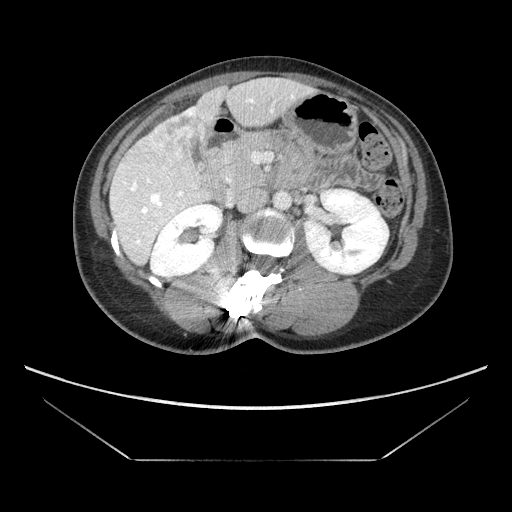 Liver, CT slice
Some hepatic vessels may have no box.
<segmentation>
  <liver_tumor>(147, 106, 207, 164)</liver_tumor>
</segmentation>